Slice 54/90. Computed tomography. 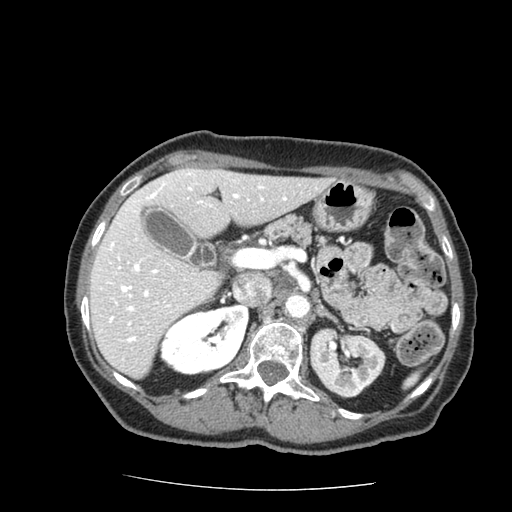

Pancreas: bounding box x1=263 y1=214 x2=318 y2=249.